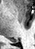 MR image

{"posterior_hippocampus": ["[8, 38, 16, 43]"]}